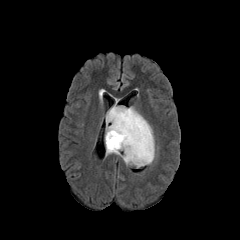
FLAIR MR.
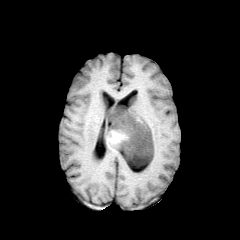
T1-weighted magnetic resonance.
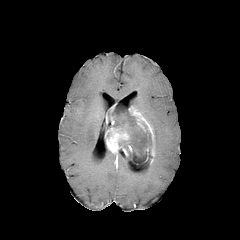
Post-contrast T1-weighted MRI of the same slice.
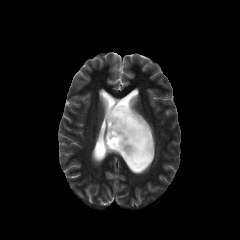
T2-weighted magnetic resonance of the same slice.
Image size 240x240
* non-enhancing tumor core: rect(107, 105, 152, 167)
* enhancing tumor: rect(105, 112, 132, 156); rect(128, 106, 154, 156)
* edema: rect(152, 137, 157, 159); rect(118, 151, 151, 168)